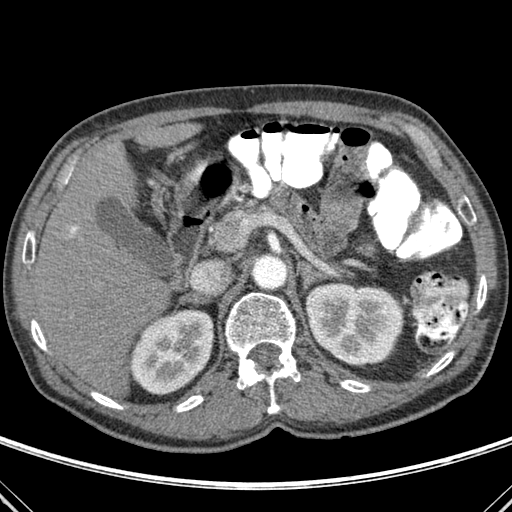
CT image
9 bone regions are bounded by (left=91, top=392, right=122, bottom=409), (left=427, top=351, right=453, bottom=376), (left=31, top=320, right=46, bottom=350), (left=22, top=231, right=34, bottom=263), (left=225, top=293, right=300, bottom=413), (left=176, top=395, right=203, bottom=411), (left=459, top=196, right=476, bottom=222), (left=340, top=380, right=370, bottom=392), (left=477, top=275, right=486, bottom=310). 2 kidney regions appear at (left=132, top=311, right=212, bottom=393), (left=307, top=285, right=401, bottom=363). 2 liver regions appear at (left=135, top=123, right=199, bottom=146), (left=33, top=143, right=169, bottom=396).